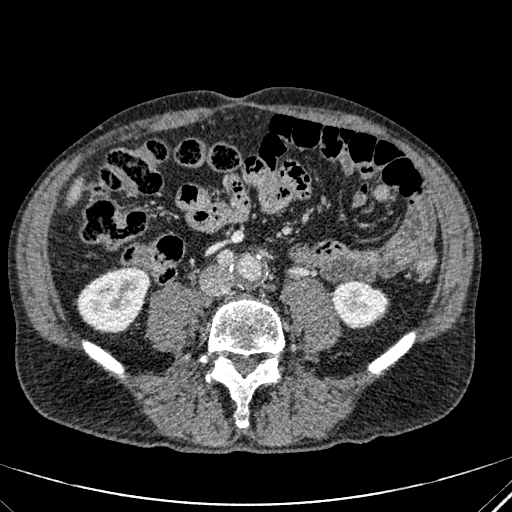 Abdomen, CT
Segmented structures:
- liver: box=[66, 177, 83, 202]
- kidney: box=[333, 282, 386, 326]; box=[79, 269, 148, 331]